512x512; Field of view 341x341 mm; Computed tomography 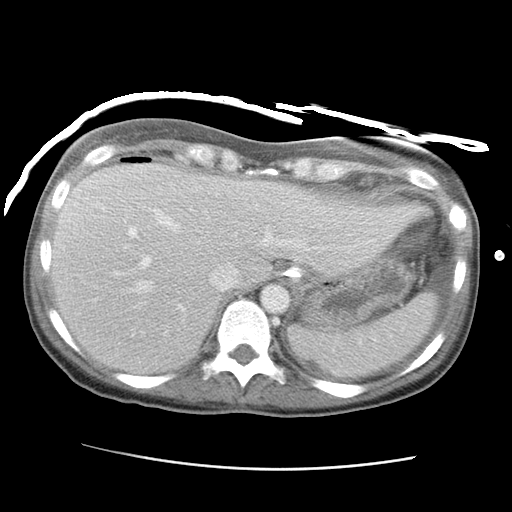
The liver lies within 49,163,424,375.